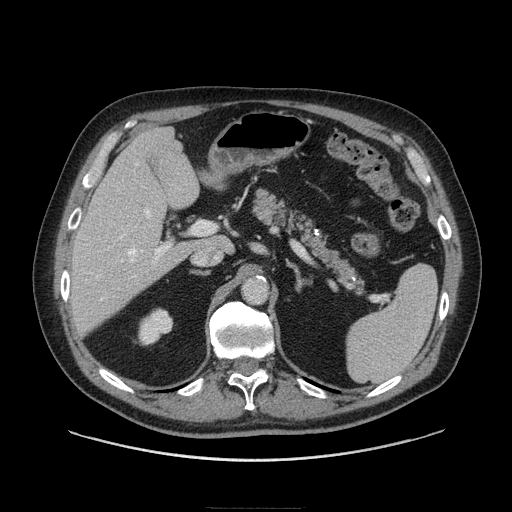

CT scan slice, 512x512
pancreas:
  - left=251, top=188, right=366, bottom=292